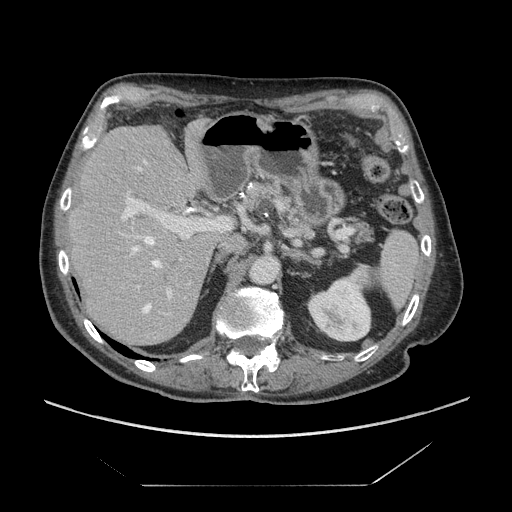

Abdomen | CT image

2 pancreas regions appear at [x1=347, y1=214, x2=376, y2=245], [x1=225, y1=179, x2=288, y2=215].